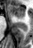 Hippocampus. MR image. The anterior hippocampus is at bbox=[7, 4, 24, 17].